Field of view 240 mm wide, 1.00 mm slice spacing. Head.
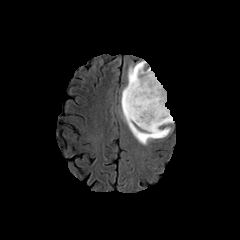
FLAIR MR image.
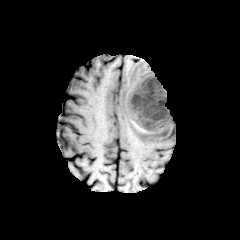
Same slice, T1-weighted MR.
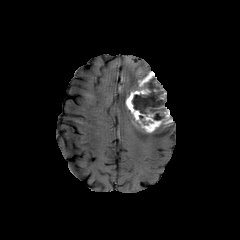
Same slice, post-contrast T1-weighted MR.
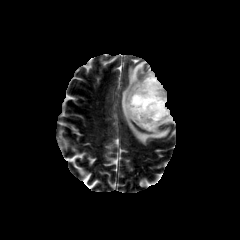
T2-weighted MRI.
Non-enhancing tumor core: bbox=[132, 78, 166, 120].
Enhancing tumor: bbox=[126, 71, 172, 132].
Edema: bbox=[120, 61, 172, 145].